Slice index 390, CT image 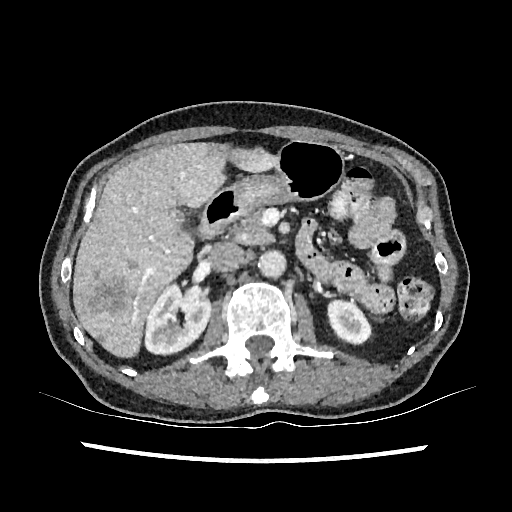

2 kidney regions are bounded by 328:300:370:343, 145:285:210:353. 3 focal liver lesion regions are located at 128:261:136:268, 87:276:126:313, 206:143:241:160. 2 liver regions are bounded by 232:147:278:171, 73:143:225:356.